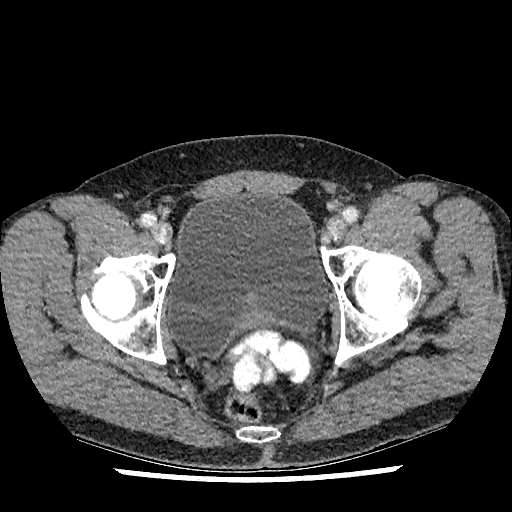 512x512 px; Computed tomography

The urinary bladder is located at <bbox>166, 196, 328, 354</bbox>.